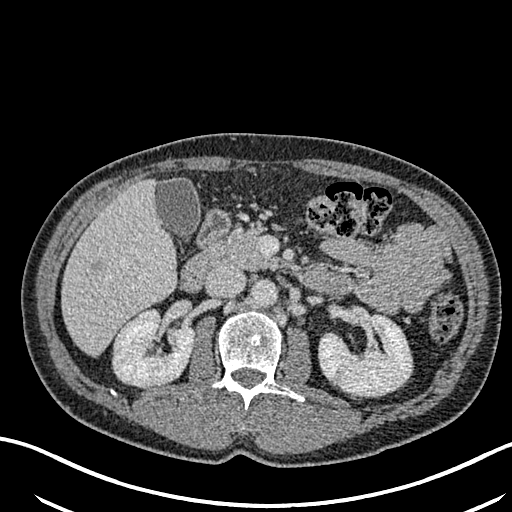 CT slice | 512x512 px
Liver: bounding box (left=64, top=179, right=177, bottom=354).
Kidney: bounding box (left=113, top=310, right=193, bottom=386), (left=319, top=309, right=411, bottom=395).
Liver lesion: bounding box (left=89, top=258, right=105, bottom=275).